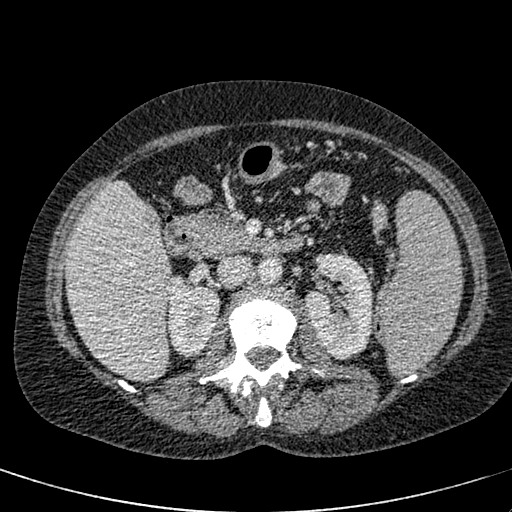

CT
- liver: bbox=[64, 182, 171, 382]
- focal liver lesion: bbox=[137, 205, 158, 228]
- kidney: bbox=[168, 284, 219, 352]; bbox=[305, 254, 371, 359]